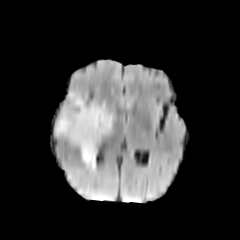
FLAIR MR image.
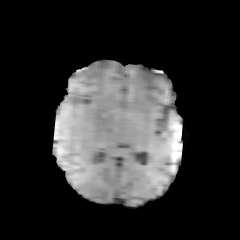
T1-weighted MR image of the same slice.
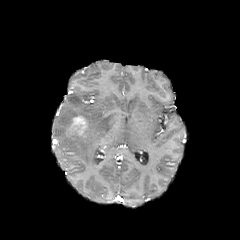
Post-contrast T1-weighted MRI of the same slice.
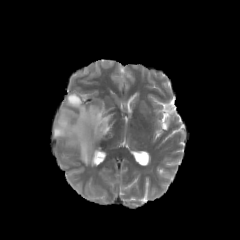
T2-weighted MR image.
240x240. Brain.
Findings:
• edema: rect(54, 92, 113, 169)
• enhancing tumor: rect(66, 116, 87, 137)